CT scan slice | Slice 9 of 40 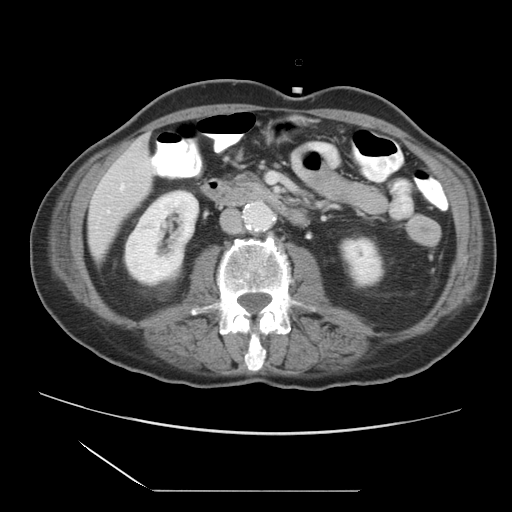 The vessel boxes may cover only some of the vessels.
hepatic vessel: box=[108, 209, 109, 212]; box=[120, 185, 124, 189]